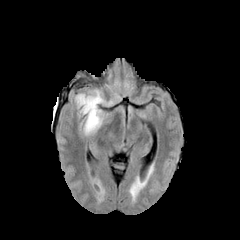
FLAIR MR.
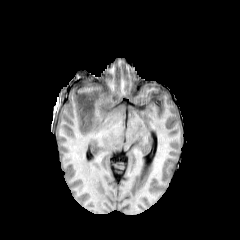
T1-weighted MR image.
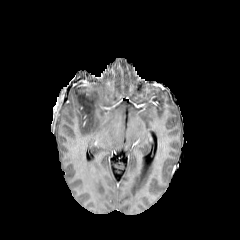
Post-contrast T1-weighted MR image of the same slice.
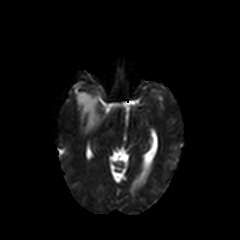
T2-weighted MR.
Head
Non-enhancing tumor core: [78,94,93,111].
Edema: [74,89,113,135].